FLAIR MR image.
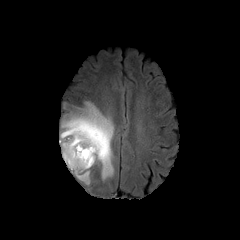
T1-weighted MR.
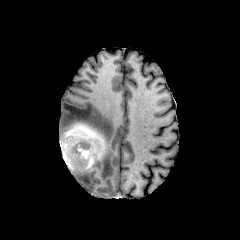
Post-contrast T1-weighted MR.
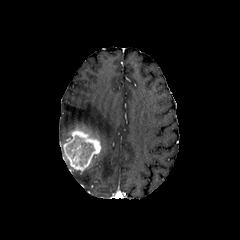
T2-weighted MR image.
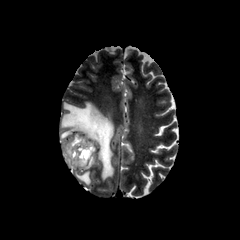
Image size 240x240. Brain.
Non-enhancing tumor core: bounding box bbox(61, 123, 106, 172); bbox(84, 155, 95, 170).
Edema: bounding box bbox(60, 101, 114, 179); bbox(77, 173, 89, 184).
Enhancing tumor: bounding box bbox(67, 131, 100, 171).